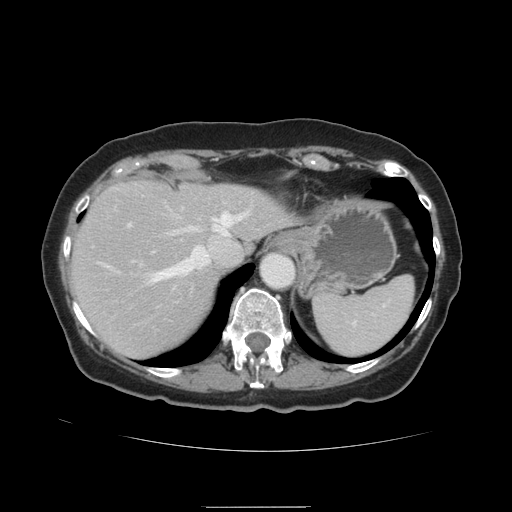

Computed tomography. Liver.
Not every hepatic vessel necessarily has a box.
5 hepatic vessel regions appear at bbox=[211, 212, 247, 234]; bbox=[147, 246, 208, 283]; bbox=[127, 224, 129, 226]; bbox=[100, 264, 104, 265]; bbox=[107, 267, 112, 269].